FLAIR MR image.
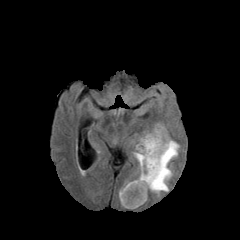
T1-weighted magnetic resonance.
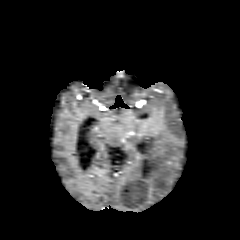
Post-contrast T1-weighted MRI.
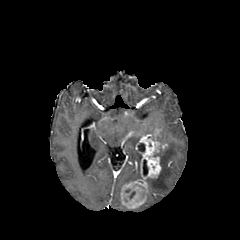
T2-weighted MR.
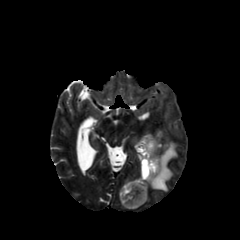
Head.
enhancing tumor: (left=119, top=134, right=168, bottom=208) | edema: (left=133, top=151, right=141, bottom=167), (left=147, top=138, right=179, bottom=195) | non-enhancing tumor core: (left=138, top=143, right=145, bottom=152), (left=142, top=160, right=147, bottom=176)